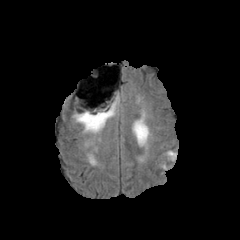
FLAIR MR.
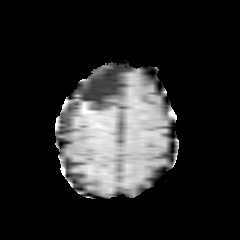
Same slice, T1-weighted MR image.
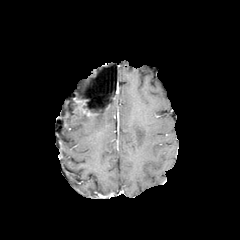
Post-contrast T1-weighted magnetic resonance.
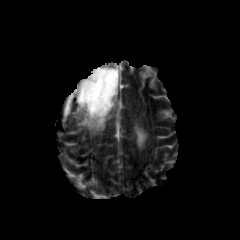
Same slice, T2-weighted MRI.
240x240 px. Brain.
The non-enhancing tumor core is at bbox(82, 95, 119, 118). 2 edema regions appear at bbox(72, 104, 115, 135); bbox(132, 119, 148, 145).